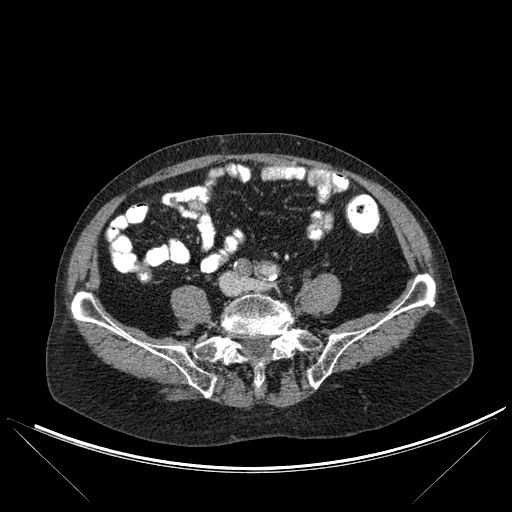

Computed tomography | Image size 512x512
2 bone regions appear at 308:274:435:388, 71:292:317:397.